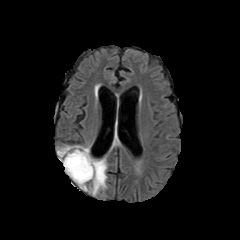
FLAIR MR.
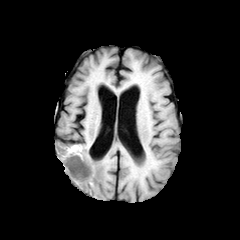
T1-weighted MR image.
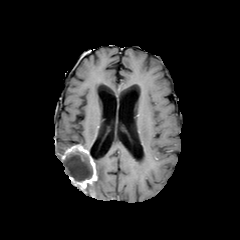
Same slice, post-contrast T1-weighted MRI.
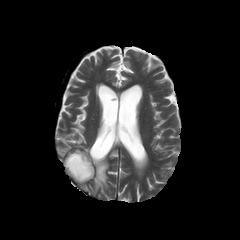
Same slice, T2-weighted MRI.
Head
Annotated regions:
* non-enhancing tumor core: box(63, 148, 92, 185)
* edema: box(85, 157, 107, 192); box(57, 146, 71, 161)
* enhancing tumor: box(64, 145, 89, 154); box(76, 155, 97, 187)